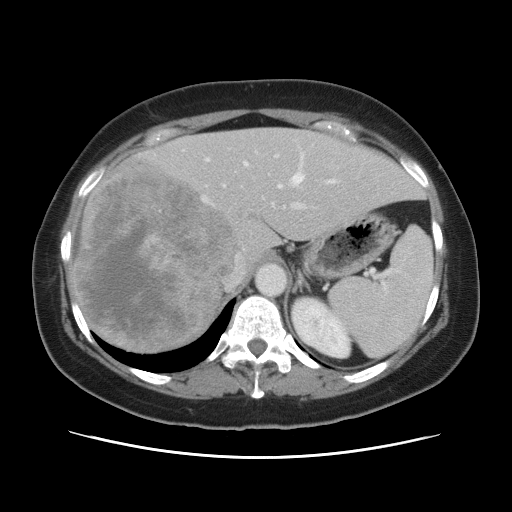
Image size 512x512, CT image, Abdomen
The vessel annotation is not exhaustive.
Liver tumor at 75, 160, 239, 347.
Hepatic vessel at 255, 150, 256, 152; 278, 184, 282, 187; 225, 246, 246, 289; 275, 155, 277, 156; 206, 158, 209, 161; 244, 161, 247, 165; 291, 202, 305, 208; 222, 184, 224, 186; 329, 179, 336, 183; 273, 203, 273, 206; 292, 151, 304, 183.